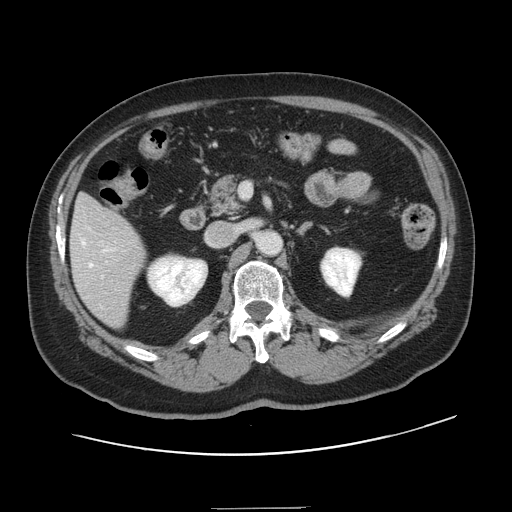
Computed tomography. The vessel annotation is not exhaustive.
Hepatic vessel = [82, 240, 85, 244], [103, 249, 110, 252], [89, 263, 92, 266].